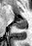 Medial temporal lobe; 32x46 px; MR image

Segmented structures:
• posterior hippocampus: region(14, 20, 26, 28)